CT; Abdomen; Slice index 51
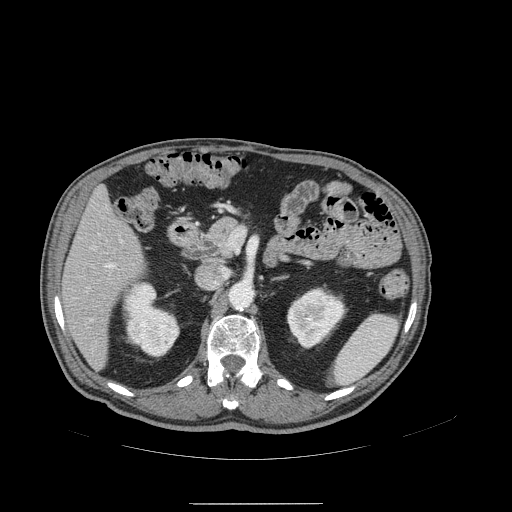 pancreas: region(201, 211, 255, 258) | pancreatic tumor: region(217, 216, 238, 228)